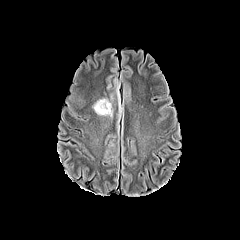
FLAIR MR image.
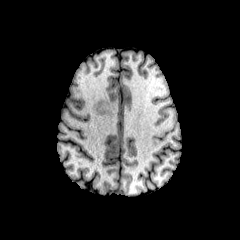
T1-weighted magnetic resonance.
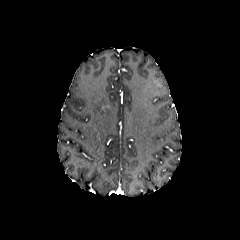
Post-contrast T1-weighted MR.
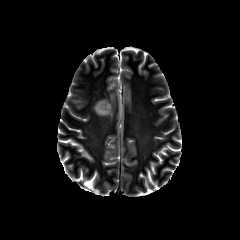
T2-weighted MR image.
Image size 240x240. Brain.
{"edema": ["[93,98,114,118]"]}